Slice 25 of 43, Computed tomography 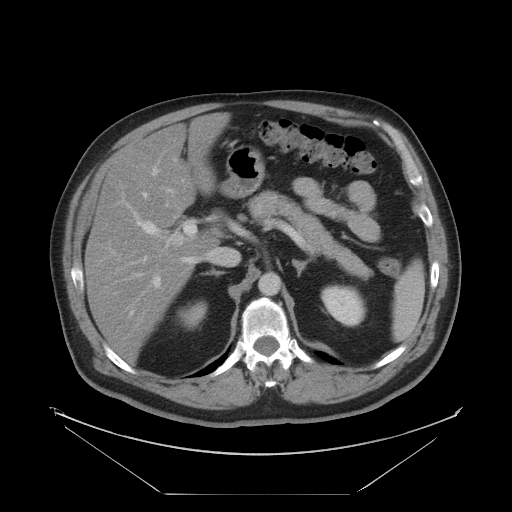

The pancreas is bounded by [249,189,373,281].